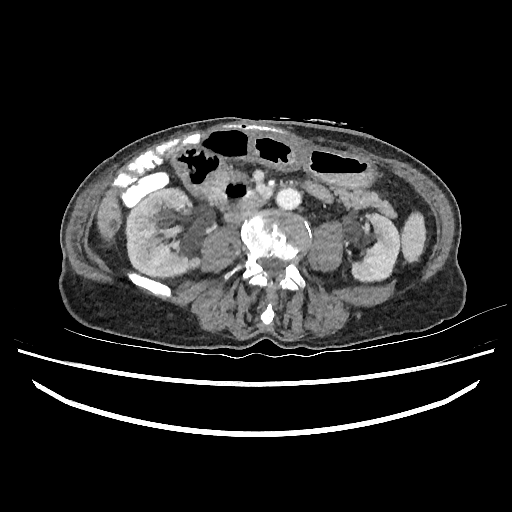 CT scan slice | Liver
Liver: bounding box <bbox>98, 189, 121, 240</bbox>.
Kidney: bounding box <bbox>126, 190, 195, 276</bbox>, <bbox>160, 226, 179, 236</bbox>, <bbox>352, 214, 398, 280</bbox>.